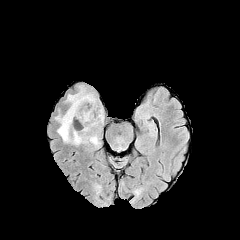
FLAIR MR image.
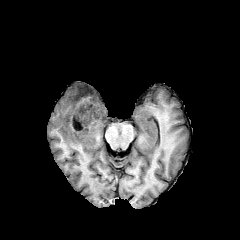
T1-weighted MR image.
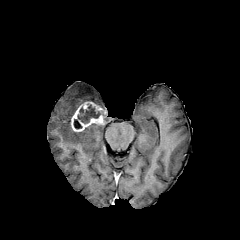
Post-contrast T1-weighted magnetic resonance of the same slice.
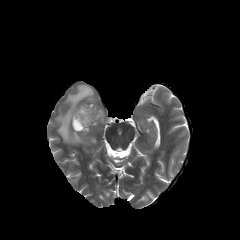
T2-weighted magnetic resonance.
240x240 px.
Non-enhancing tumor core: left=73, top=119, right=82, bottom=129; left=78, top=103, right=101, bottom=123.
Edema: left=89, top=134, right=99, bottom=146; left=55, top=85, right=95, bottom=144.
Enhancing tumor: left=71, top=102, right=104, bottom=131.